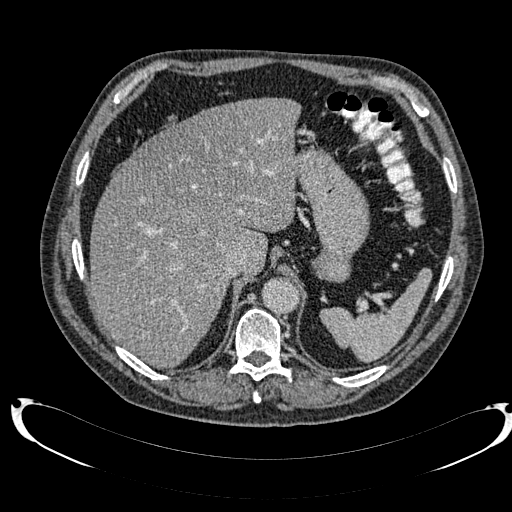

CT image

Liver lesion: bounding box 134:102:261:211.
Liver: bounding box 91:98:299:367.